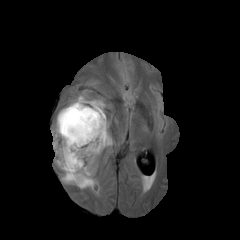
FLAIR MR image.
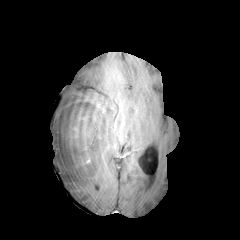
T1-weighted magnetic resonance of the same slice.
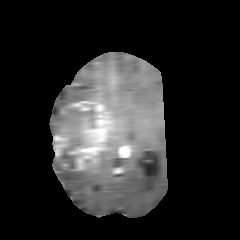
Post-contrast T1-weighted MRI.
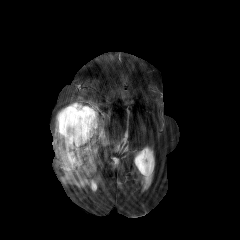
Same slice, T2-weighted MRI.
240x240 px, Head
Findings:
• edema: x1=90, y1=99, x2=106, y2=117; x1=51, y1=90, x2=89, y2=137; x1=54, y1=157, x2=97, y2=189
• non-enhancing tumor core: x1=55, y1=138, x2=80, y2=172; x1=54, y1=108, x2=93, y2=135
• enhancing tumor: x1=53, y1=101, x2=108, y2=169